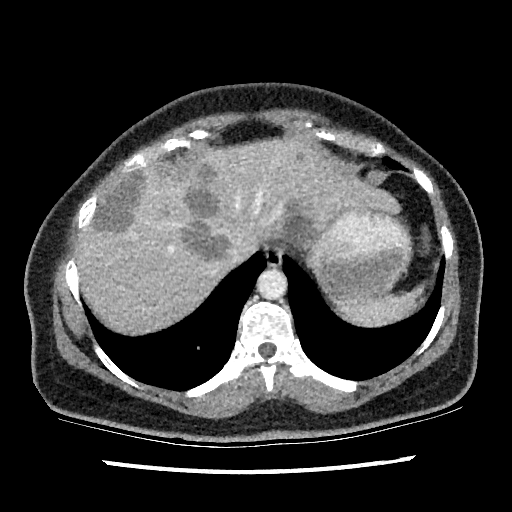

CT scan slice. Abdomen.
6 hepatic lesion regions are located at <bbox>162, 163, 184, 177</bbox>, <bbox>187, 186, 217, 215</bbox>, <bbox>183, 222, 228, 258</bbox>, <bbox>94, 172, 144, 230</bbox>, <bbox>198, 167, 212, 182</bbox>, <bbox>275, 205, 314, 248</bbox>. The liver is bounded by <bbox>74, 135, 400, 330</bbox>.